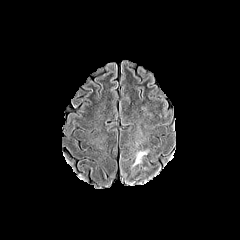
FLAIR MR image.
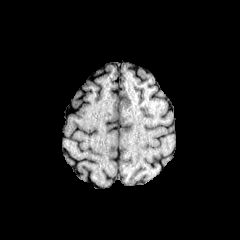
T1-weighted MR of the same slice.
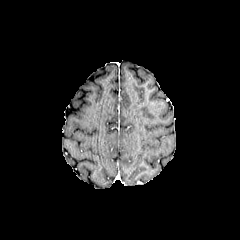
Post-contrast T1-weighted MR image.
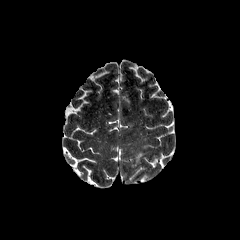
T2-weighted magnetic resonance.
Edema — {"x1": 133, "y1": 152, "x2": 146, "y2": 166}.